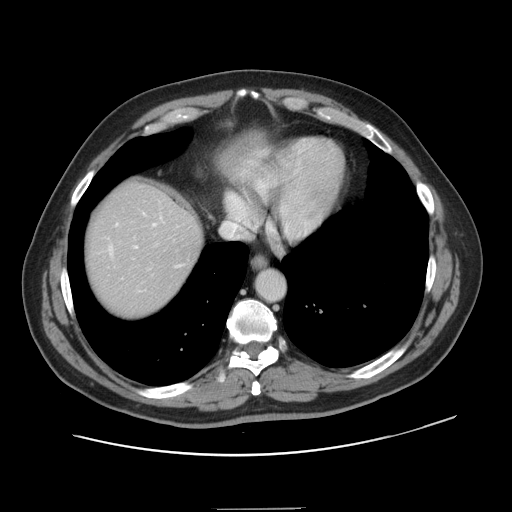 Abdomen | CT slice

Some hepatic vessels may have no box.
<segmentation>
  <hepatic_vessel><box>153,224,155,225</box>, <box>160,215,161,218</box>, <box>134,246,136,247</box></hepatic_vessel>
</segmentation>